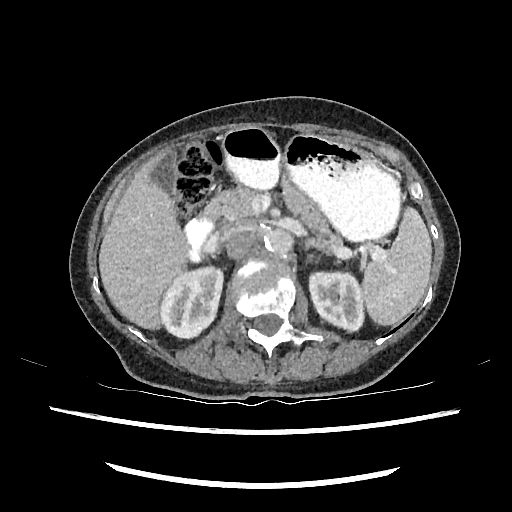
Liver, Image size 512x512, Computed tomography
kidney:
  - (310,273,362,329)
  - (161,269,222,337)
liver:
  - (100,162,186,328)